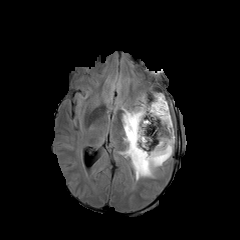
FLAIR MRI.
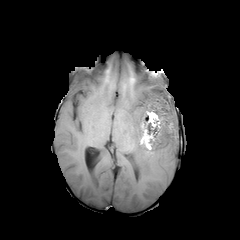
T1-weighted magnetic resonance.
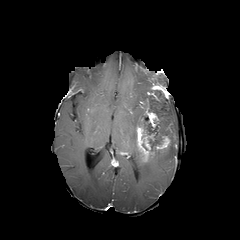
Post-contrast T1-weighted magnetic resonance of the same slice.
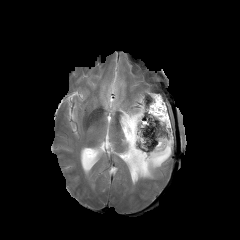
T2-weighted MRI of the same slice.
240x240 | Head
{
  "non-enhancing_tumor_core": [
    "bbox=[127, 102, 170, 160]"
  ],
  "edema": [
    "bbox=[102, 74, 175, 182]"
  ],
  "enhancing_tumor": [
    "bbox=[136, 127, 146, 142]",
    "bbox=[138, 146, 147, 161]",
    "bbox=[156, 136, 169, 148]"
  ]
}